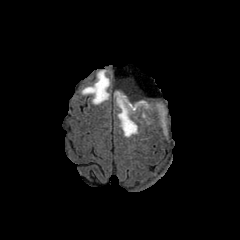
FLAIR MRI.
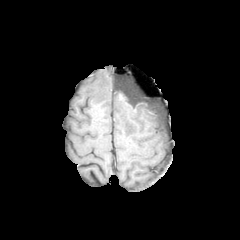
T1-weighted magnetic resonance.
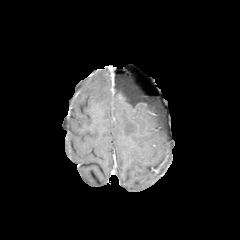
Post-contrast T1-weighted magnetic resonance.
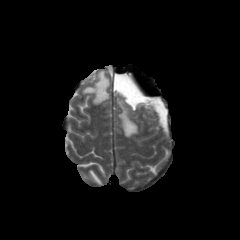
T2-weighted magnetic resonance.
Edema: <bbox>114, 90, 165, 137</bbox>, <bbox>81, 68, 110, 104</bbox>.
Non-enhancing tumor core: <bbox>117, 90, 164, 119</bbox>.